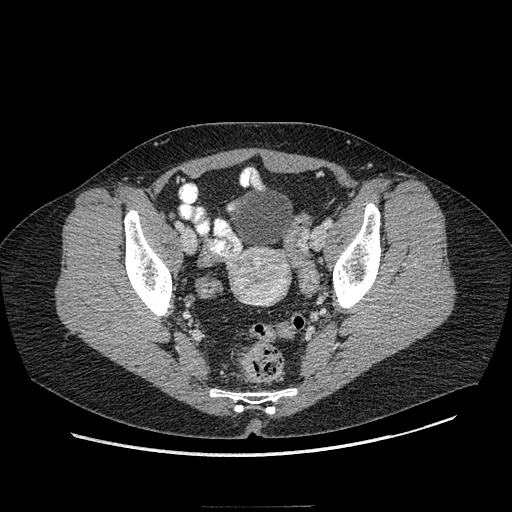
CT slice.

Colon tumor — {"x1": 245, "y1": 345, "x2": 263, "y2": 378}.